CT slice; 512x512 px

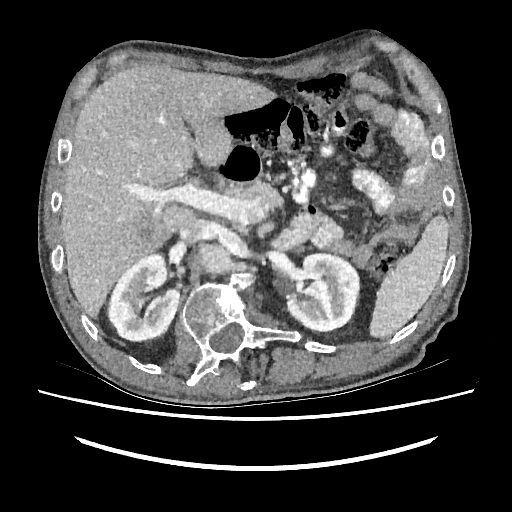 Liver = [63, 66, 275, 317].
Focal liver lesion = [141, 225, 154, 241].
Kidney = [109, 254, 179, 340], [287, 254, 358, 330].